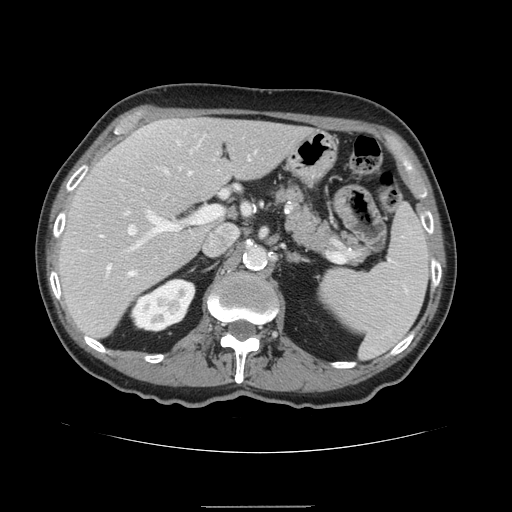

Computed tomography | Abdomen

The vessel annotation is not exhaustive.
Hepatic vessel: bounding box box(165, 169, 168, 171); box(205, 225, 236, 254); box(190, 206, 221, 223); box(189, 172, 191, 173); box(148, 212, 179, 234); box(133, 242, 141, 247); box(107, 265, 110, 271); box(248, 156, 251, 159); box(126, 212, 128, 213); box(128, 271, 135, 275); box(128, 225, 135, 233).